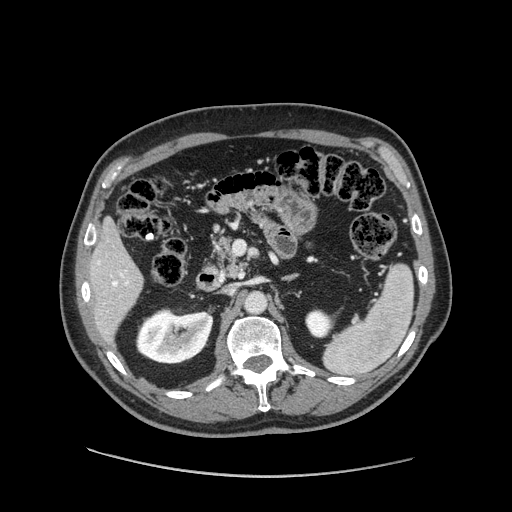
CT

pancreas: (left=205, top=238, right=242, bottom=275)